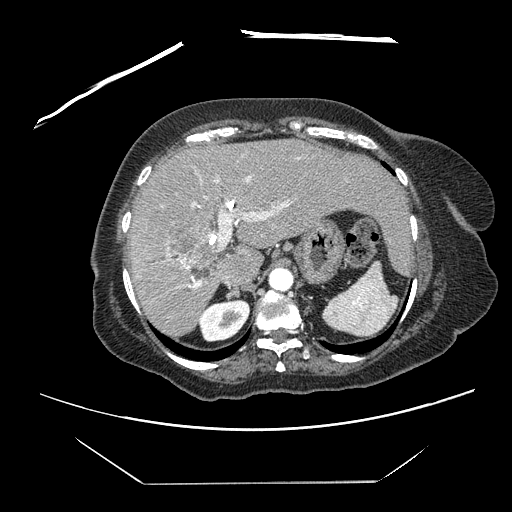
Computed tomography | 512x512 px
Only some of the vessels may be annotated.
{"hepatic_vessel": ["x1=191, y1=202, x2=200, y2=206", "x1=181, y1=262, x2=188, y2=268", "x1=194, y1=280, x2=201, y2=286", "x1=224, y1=202, x2=226, y2=207", "x1=217, y1=200, x2=289, y2=246", "x1=246, y1=176, x2=250, y2=181", "x1=215, y1=178, x2=218, y2=182", "x1=204, y1=196, x2=206, y2=198"], "liver_tumor": ["x1=167, y1=218, x2=217, y2=265"]}